FLAIR MR.
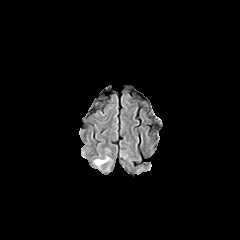
T1-weighted MRI.
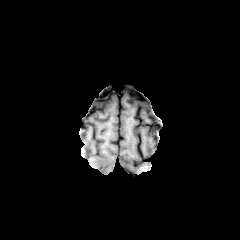
Post-contrast T1-weighted MR.
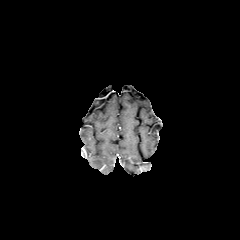
T2-weighted MR image.
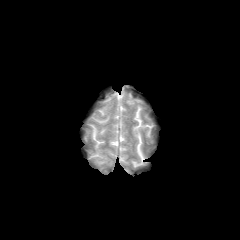
240x240 px | Brain
<segmentation>
  <edema>x1=96, y1=158, x2=108, y2=165</edema>
</segmentation>